Image width 240 mm | Brain | Slice 112/155
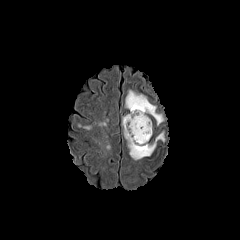
FLAIR MR image.
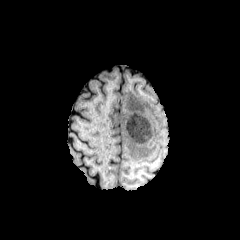
Same slice, T1-weighted MR.
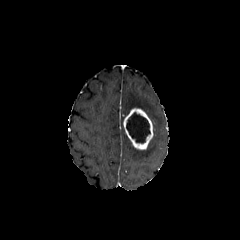
Post-contrast T1-weighted MR image of the same slice.
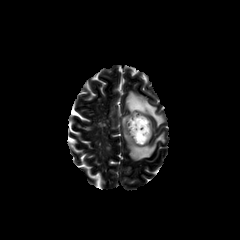
T2-weighted MR.
{
  "non-enhancing_tumor_core": [
    "126 112 150 143"
  ],
  "edema": [
    "124 131 164 161",
    "125 91 164 126"
  ],
  "enhancing_tumor": [
    "123 107 153 149"
  ]
}